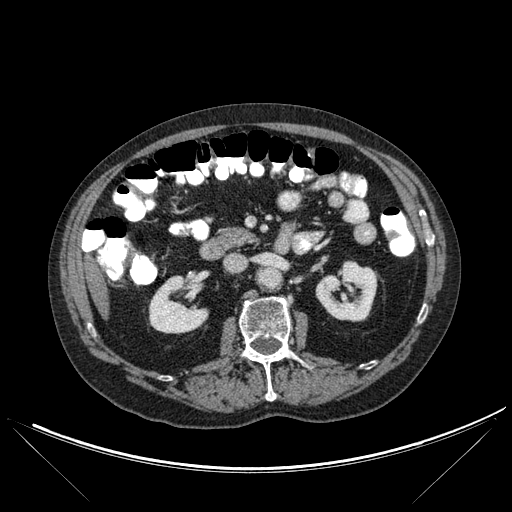 CT slice. <segmentation>
  <kidney>bbox(316, 261, 376, 320); bbox(189, 277, 199, 285); bbox(149, 276, 207, 332)</kidney>
  <bone>bbox(239, 297, 290, 400)</bone>
  <liver>bbox(85, 259, 108, 319)</liver>
</segmentation>